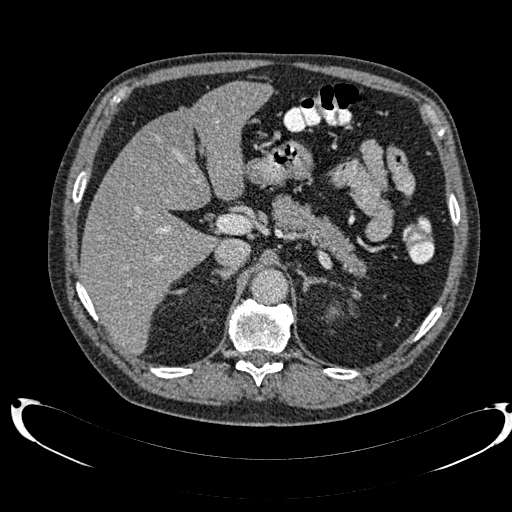
512x512 px; CT
Hepatic lesion = <bbox>138, 112, 188, 170</bbox>.
Liver = <bbox>80, 81, 273, 354</bbox>.